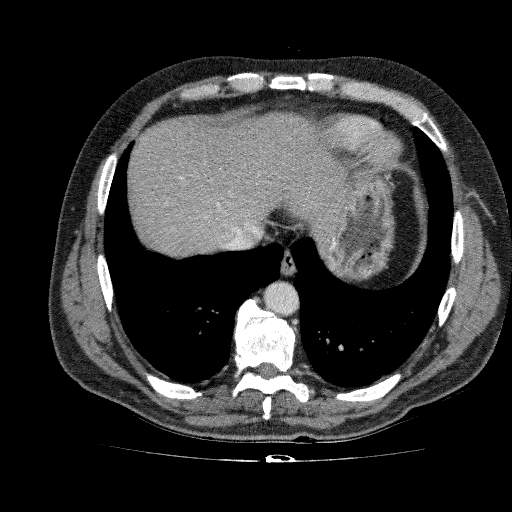 Liver, CT slice

The liver appears at [127,110,344,258].